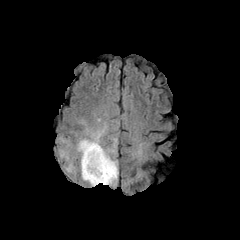
FLAIR MRI.
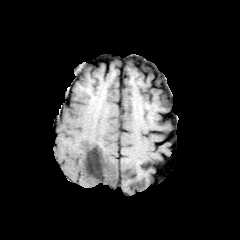
T1-weighted MR image.
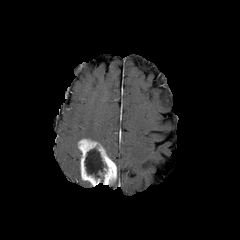
Post-contrast T1-weighted MR.
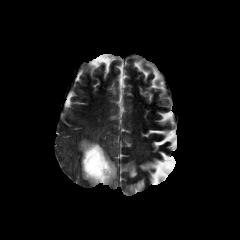
T2-weighted MR.
Image size 240x240, Head
<segmentation>
  <edema>{"x1": 56, "y1": 111, "x2": 119, "y2": 186}</edema>
  <non-enhancing_tumor_core>{"x1": 84, "y1": 148, "x2": 107, "y2": 182}</non-enhancing_tumor_core>
  <enhancing_tumor>{"x1": 78, "y1": 139, "x2": 116, "y2": 186}</enhancing_tumor>
</segmentation>